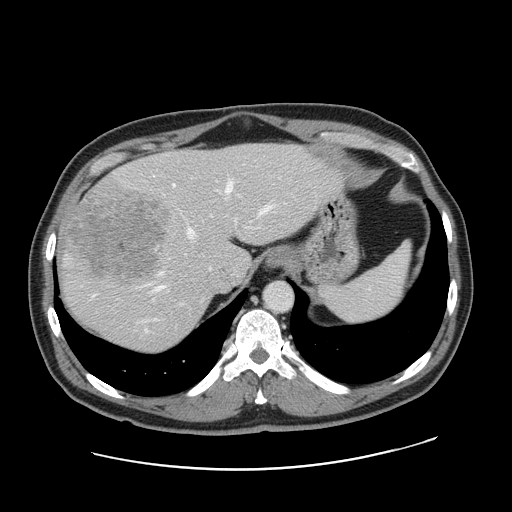

Computed tomography, Liver

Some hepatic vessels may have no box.
<segmentation>
  <liver_tumor>67, 191, 169, 279</liver_tumor>
  <hepatic_vessel>145, 328, 147, 331; 210, 214, 212, 216; 217, 189, 219, 191; 225, 180, 232, 193; 179, 302, 184, 304; 173, 183, 174, 185; 141, 318, 156, 321; 235, 218, 236, 222; 187, 229, 194, 237; 259, 204, 272, 214; 247, 255, 248, 258</hepatic_vessel>
</segmentation>